Head | Image size 240x240
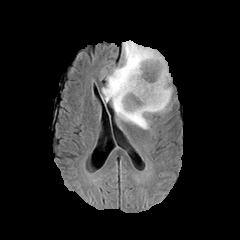
FLAIR MRI.
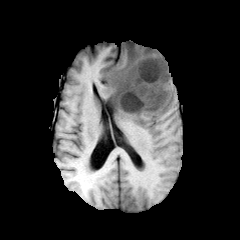
Same slice, T1-weighted MR.
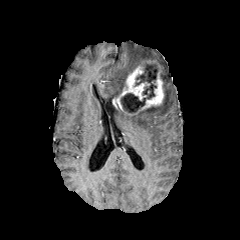
Same slice, post-contrast T1-weighted magnetic resonance.
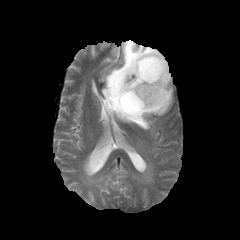
T2-weighted MR image.
Annotated regions:
• edema: x1=102 y1=40 x2=173 y2=129
• enhancing tumor: x1=112 y1=59 x2=164 y2=113
• non-enhancing tumor core: x1=120 y1=64 x2=158 y2=113